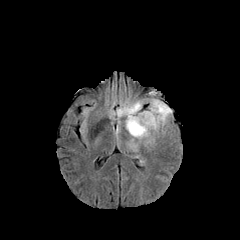
FLAIR magnetic resonance.
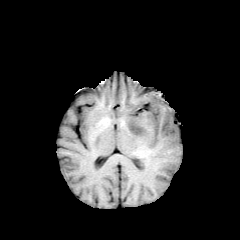
T1-weighted MR.
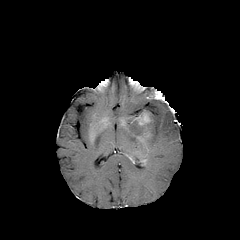
Post-contrast T1-weighted magnetic resonance of the same slice.
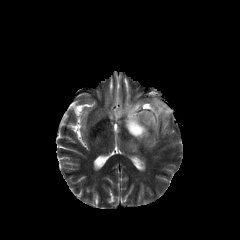
T2-weighted MR image.
240x240.
<segmentation>
  <non-enhancing_tumor_core>131:117:142:132</non-enhancing_tumor_core>
  <edema>117:95:172:152</edema>
  <enhancing_tumor>137:114:148:124</enhancing_tumor>
</segmentation>